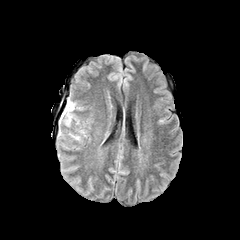
FLAIR MR.
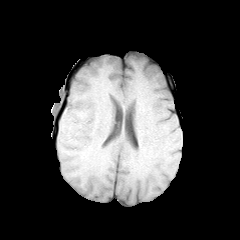
T1-weighted MR image of the same slice.
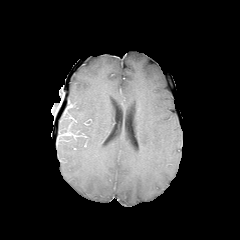
Same slice, post-contrast T1-weighted magnetic resonance.
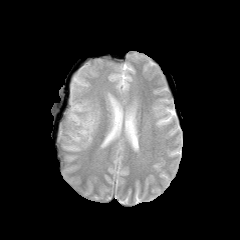
T2-weighted MRI.
Head; 240x240 px
The edema lies within <bbox>63, 98, 86, 141</bbox>.